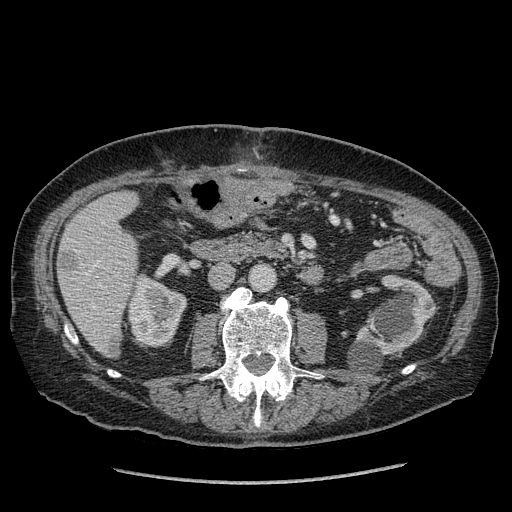
Image size 512x512 | Liver | Computed tomography
Annotated regions:
* kidney: rect(356, 275, 435, 354); rect(129, 275, 186, 345)
* liver lesion: rect(57, 251, 78, 269); rect(108, 335, 120, 356)
* liver: rect(58, 191, 137, 358)